Slice index 49, CT scan slice
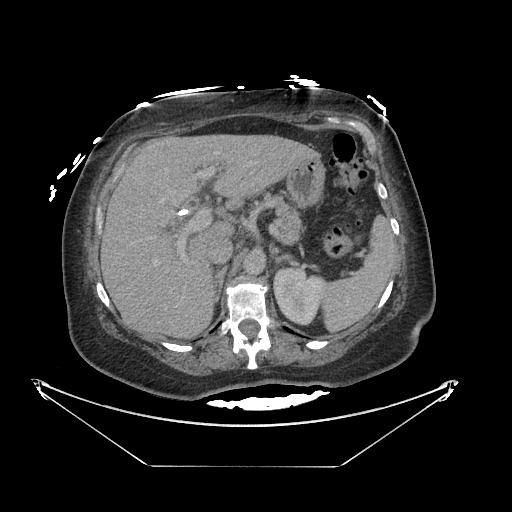 {"pancreas": ["(left=271, top=197, right=300, bottom=243)"]}